FLAIR MR image.
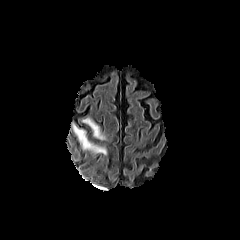
T1-weighted MR image.
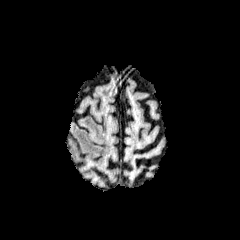
Post-contrast T1-weighted MR image.
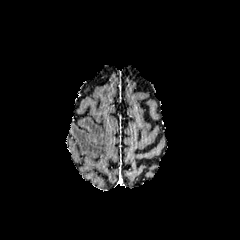
T2-weighted magnetic resonance.
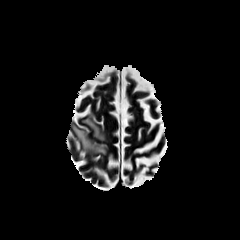
<segmentation>
  <edema>(x1=82, y1=116, x2=105, y2=139), (x1=72, y1=122, x2=107, y2=154)</edema>
</segmentation>